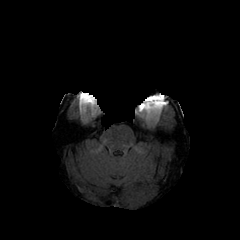
FLAIR magnetic resonance.
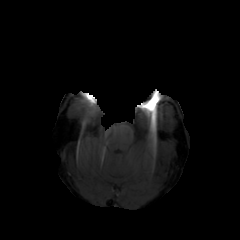
T1-weighted MRI.
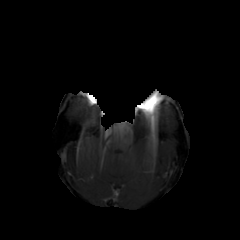
Same slice, post-contrast T1-weighted magnetic resonance.
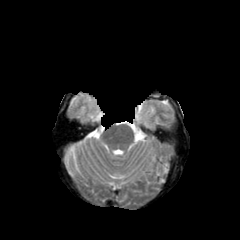
T2-weighted MR image.
Image size 240x240.
2 non-enhancing tumor core regions are located at box=[141, 94, 165, 125]; box=[86, 98, 96, 106]. The enhancing tumor is located at box=[140, 104, 157, 117].